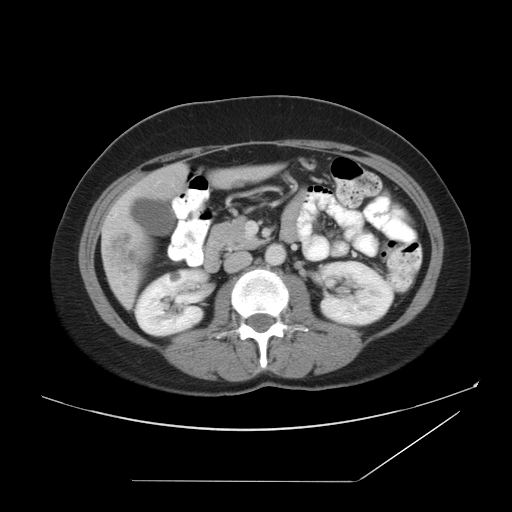 Computed tomography
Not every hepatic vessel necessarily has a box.
Segmented structures:
- liver tumor: bbox=[111, 233, 136, 273]
- hepatic vessel: bbox=[108, 217, 111, 218]; bbox=[122, 275, 124, 278]; bbox=[114, 214, 116, 216]; bbox=[119, 201, 127, 203]; bbox=[114, 209, 117, 211]